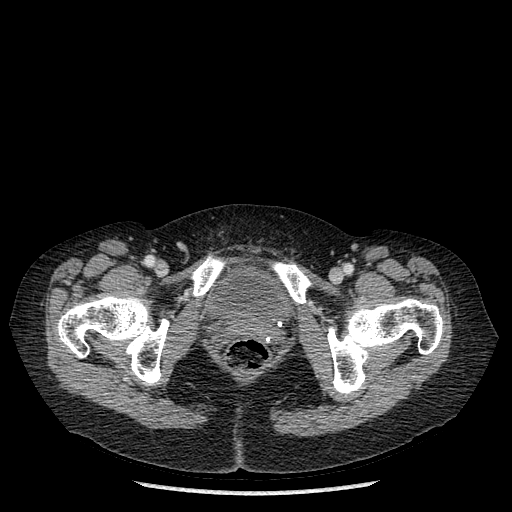

Image size 512x512, CT

Urinary bladder: region(203, 261, 299, 340).
Bone: region(327, 299, 444, 396); region(272, 262, 311, 303); region(56, 292, 169, 385); region(191, 256, 225, 296).